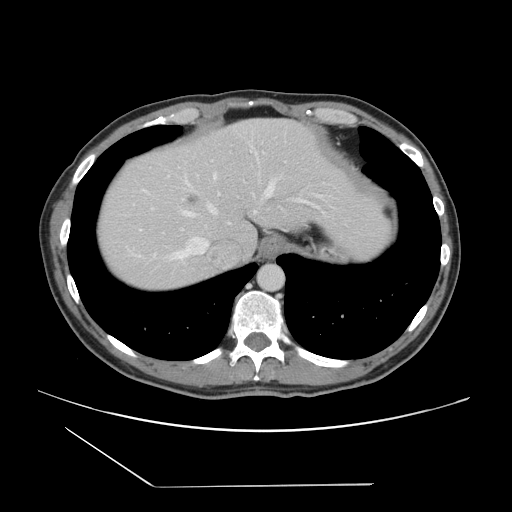
Liver | Computed tomography

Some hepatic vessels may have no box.
Liver tumor: bounding box (left=183, top=193, right=202, bottom=208).
Top 15 of 19 hepatic vessel regions: bounding box (left=131, top=253, right=136, bottom=255), (left=199, top=242, right=202, bottom=248), (left=183, top=212, right=193, bottom=215), (left=183, top=248, right=185, bottom=250), (left=294, top=190, right=304, bottom=200), (left=214, top=172, right=216, bottom=179), (left=317, top=195, right=326, bottom=200), (left=322, top=211, right=326, bottom=216), (left=207, top=204, right=216, bottom=213), (left=185, top=175, right=190, bottom=189), (left=265, top=181, right=274, bottom=196), (left=317, top=206, right=320, bottom=209), (left=250, top=149, right=254, bottom=152), (left=142, top=190, right=147, bottom=192), (left=329, top=205, right=332, bottom=207).